Head; Field of view 240 mm wide, 1.00 mm slice spacing
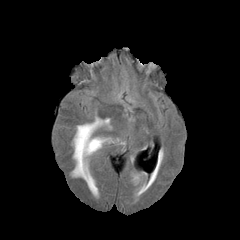
FLAIR magnetic resonance.
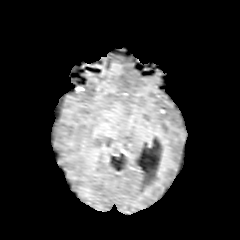
Same slice, T1-weighted MR image.
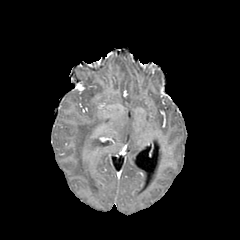
Post-contrast T1-weighted MRI.
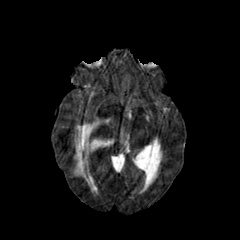
T2-weighted MR image.
Enhancing tumor at 82 147 92 162.
Edema at 73 117 109 194.